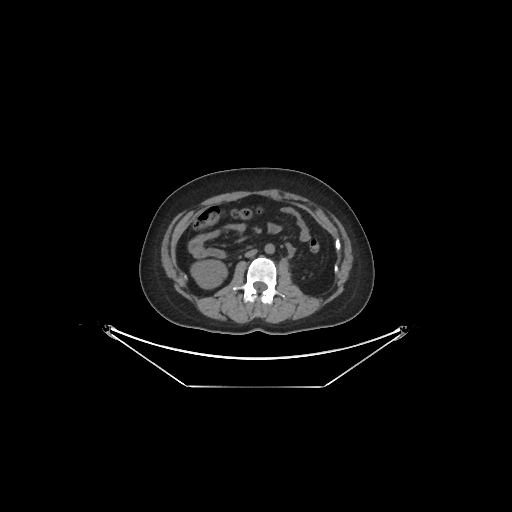

CT, Abdomen

The kidney is at [x1=191, y1=260, x2=226, y2=288].